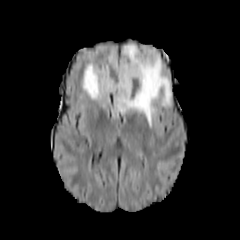
FLAIR magnetic resonance.
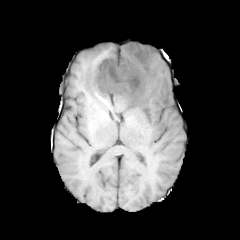
T1-weighted MR.
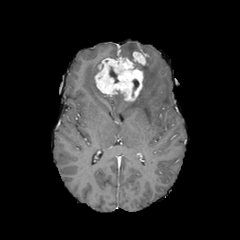
Same slice, post-contrast T1-weighted magnetic resonance.
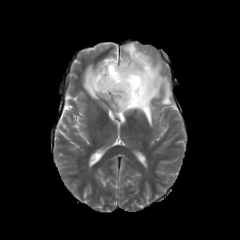
T2-weighted MR.
Non-enhancing tumor core — 131 79 138 97, 110 66 119 82, 112 91 124 100.
Enhancing tumor — 95 52 148 101.
Edema — 82 43 172 126.